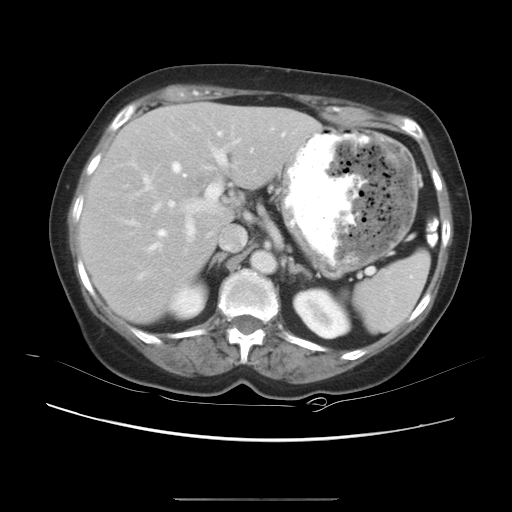
CT

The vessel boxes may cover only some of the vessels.
{
  "partial": true,
  "hepatic_vessel": {
    "n_total": 19,
    "boxes": [
      "171,162,185,176",
      "125,220,138,225",
      "207,142,226,166",
      "184,226,195,242",
      "232,139,239,143",
      "231,126,233,135",
      "168,201,175,207",
      "217,132,221,136",
      "205,184,211,200",
      "137,272,146,279",
      "152,203,160,212",
      "207,233,212,236",
      "135,174,152,194",
      "157,229,167,237",
      "147,242,161,251"
    ]
  }
}